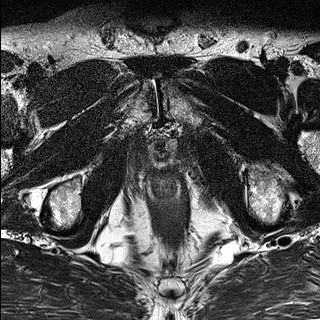
T2-weighted MR image.
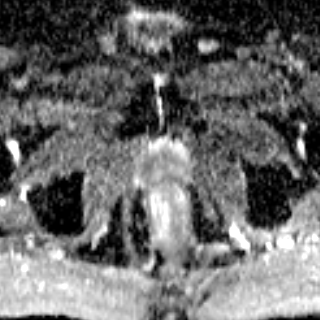
ADC MRI.
320x320 px
prostate_transition_zone:
  - left=154, top=141, right=167, bottom=162
prostate_peripheral_zone:
  - left=146, top=141, right=186, bottom=169